CT image | Slice 24 of 39 | Liver

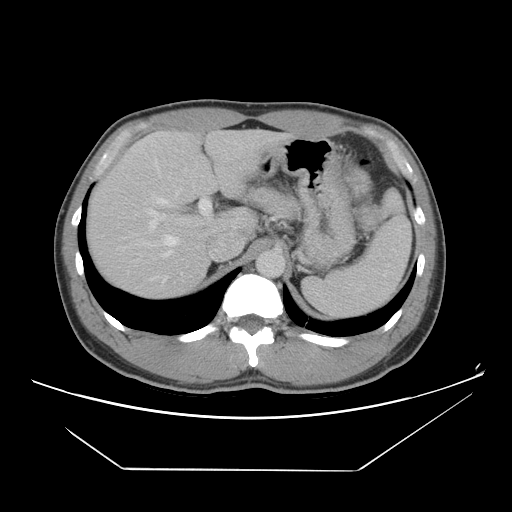 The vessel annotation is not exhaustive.
{"liver_tumor": ["[351,172,368,191]"], "hepatic_vessel": ["[163,235,178,257]", "[181,273,182,274]", "[156,198,169,204]", "[155,159,158,170]", "[148,209,165,229]", "[163,275,167,281]", "[153,196,155,197]", "[144,243,148,243]", "[199,199,210,215]"]}